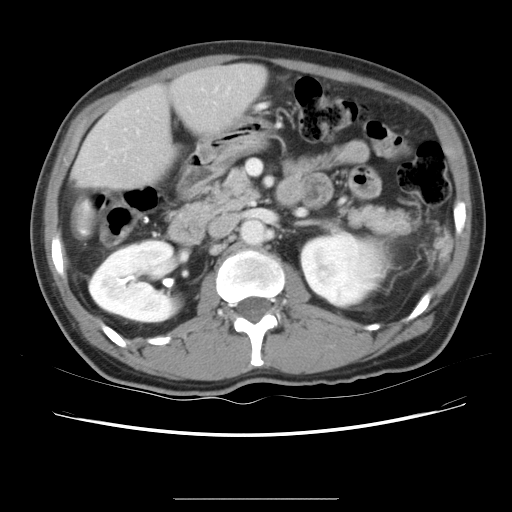
CT image
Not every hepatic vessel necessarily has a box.
The hepatic vessel is bounded by <box>136,130,138,133</box>.